FLAIR MR.
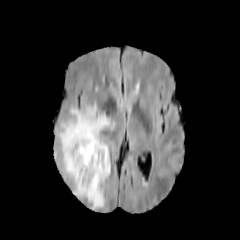
T1-weighted magnetic resonance.
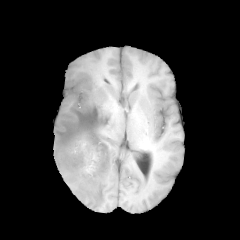
Post-contrast T1-weighted magnetic resonance.
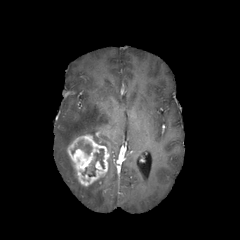
T2-weighted MR image.
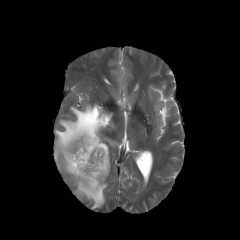
Annotated regions:
- edema: {"x1": 54, "y1": 103, "x2": 114, "y2": 209}
- enhancing tumor: {"x1": 67, "y1": 134, "x2": 109, "y2": 186}
- non-enhancing tumor core: {"x1": 85, "y1": 148, "x2": 104, "y2": 181}, {"x1": 78, "y1": 140, "x2": 92, "y2": 156}